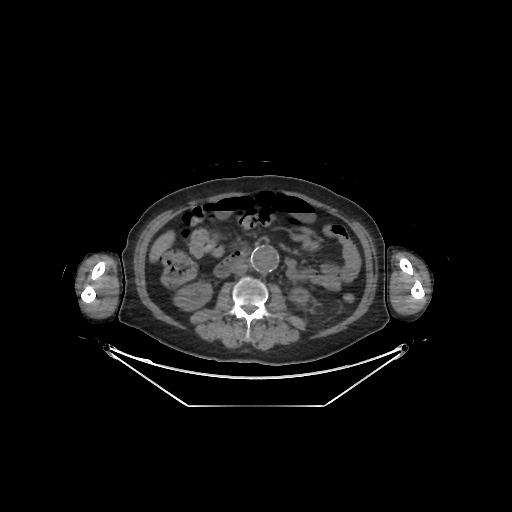
CT image
liver: (150, 233, 173, 259) | bone: (81, 261, 105, 303), (230, 278, 268, 339), (399, 257, 424, 300) | kidney: (173, 280, 212, 311), (289, 287, 316, 312)